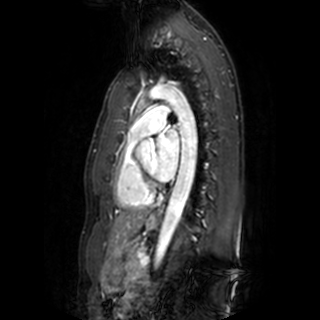
MRI slice, Cardiac
The left atrium lies within 155 129 178 180.